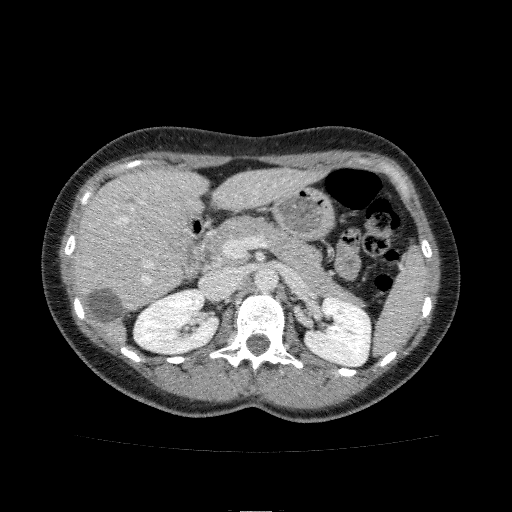 CT image. Liver.

2 kidney regions are located at {"x1": 305, "y1": 297, "x2": 370, "y2": 366}, {"x1": 134, "y1": 290, "x2": 217, "y2": 353}. 2 liver regions appear at {"x1": 73, "y1": 167, "x2": 207, "y2": 343}, {"x1": 213, "y1": 167, "x2": 325, "y2": 209}.